FLAIR MRI.
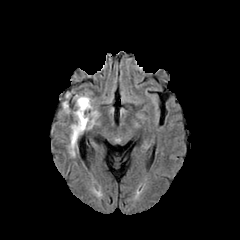
T1-weighted MRI.
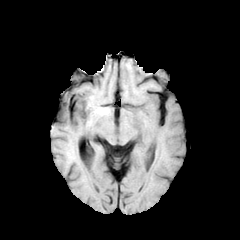
Post-contrast T1-weighted MR.
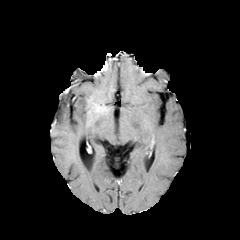
T2-weighted magnetic resonance.
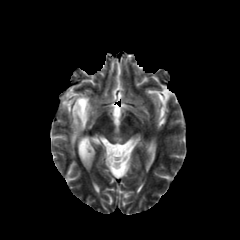
Non-enhancing tumor core: {"x1": 77, "y1": 97, "x2": 92, "y2": 117}.
Edema: {"x1": 62, "y1": 93, "x2": 99, "y2": 156}.